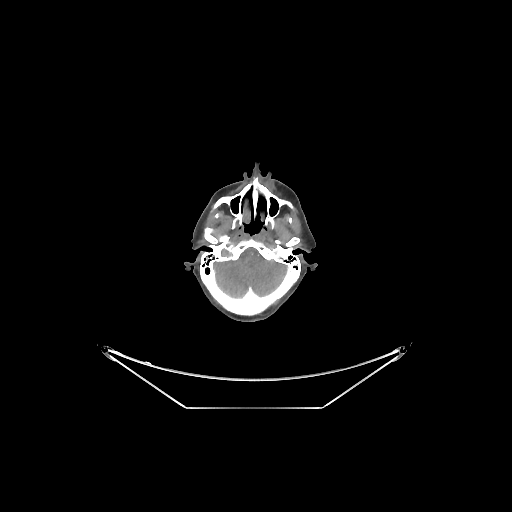

Head, CT image, 512x512

Bone — 213,179,293,229; 200,227,300,315.
Brain — 213,247,286,297.